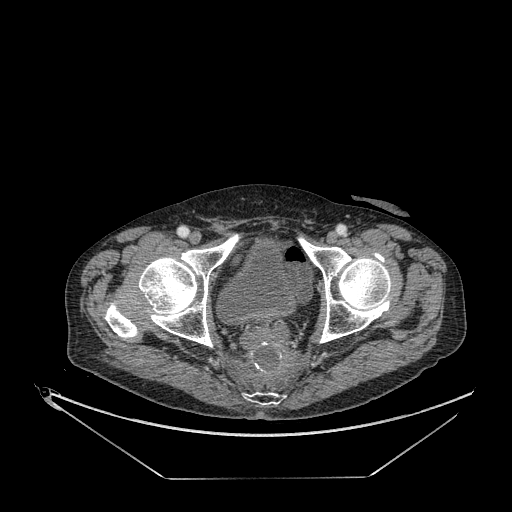

Computed tomography. Segmented structures:
- urinary bladder: rect(216, 238, 298, 324)